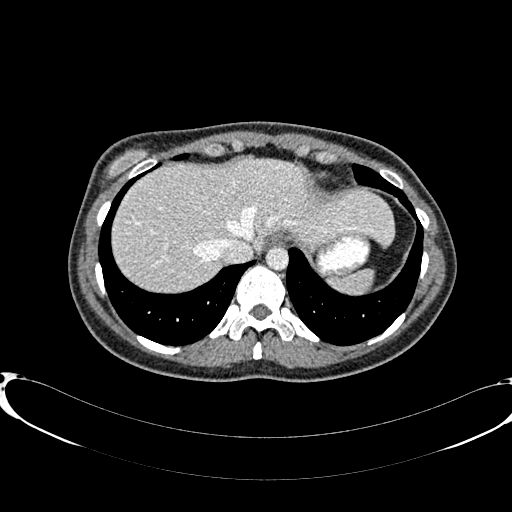

CT image

liver:
  - <box>112,158,393,290</box>